Image size 512x512; Slice index 290; Computed tomography

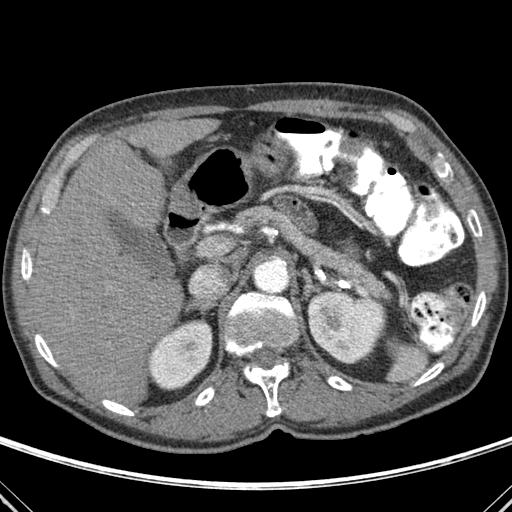
Segmented structures:
* bone: 244 362 288 416, 328 376 351 390, 195 387 214 405, 471 291 485 326, 102 400 133 415, 414 363 443 385, 35 334 56 366, 21 250 31 279, 467 209 481 236, 439 161 452 177, 225 291 298 355
* liver: 33 141 183 402, 170 183 187 213, 128 119 219 158
* kidney: 309 293 382 362, 150 323 211 387